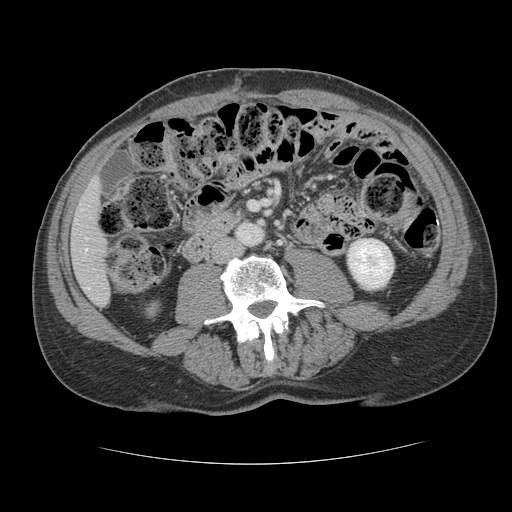

512x512, CT
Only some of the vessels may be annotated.
Hepatic vessel: bounding box left=85, top=248, right=87, bottom=250; left=85, top=287, right=89, bottom=288.